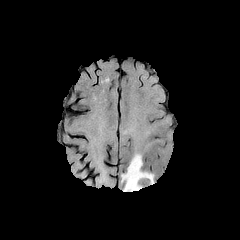
FLAIR MRI.
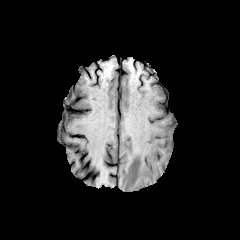
Same slice, T1-weighted MR.
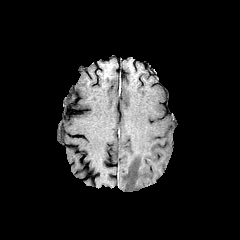
Same slice, post-contrast T1-weighted magnetic resonance.
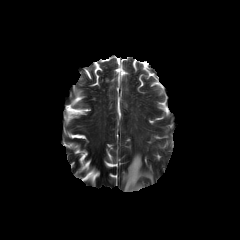
T2-weighted MRI of the same slice.
Head
The edema is bounded by (x1=121, y1=154, x2=153, y2=191).